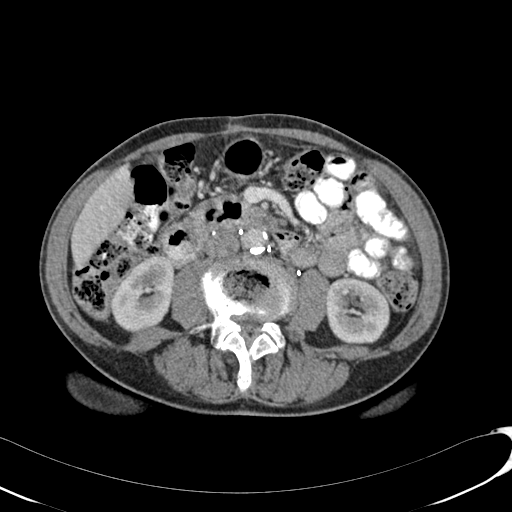

CT image

• kidney: [x1=111, y1=256, x2=173, y2=330], [x1=326, y1=279, x2=388, y2=342]
• liver: [x1=72, y1=166, x2=133, y2=265]